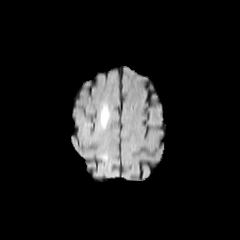
FLAIR MR image.
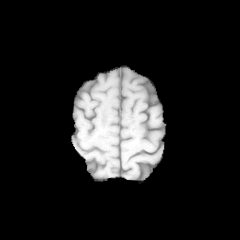
T1-weighted MRI.
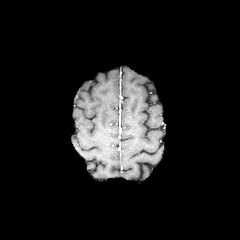
Post-contrast T1-weighted magnetic resonance of the same slice.
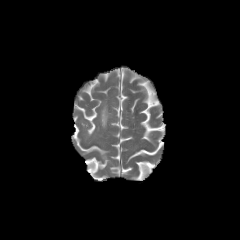
T2-weighted MR of the same slice.
<segmentation>
  <edema>101:104:108:127</edema>
</segmentation>